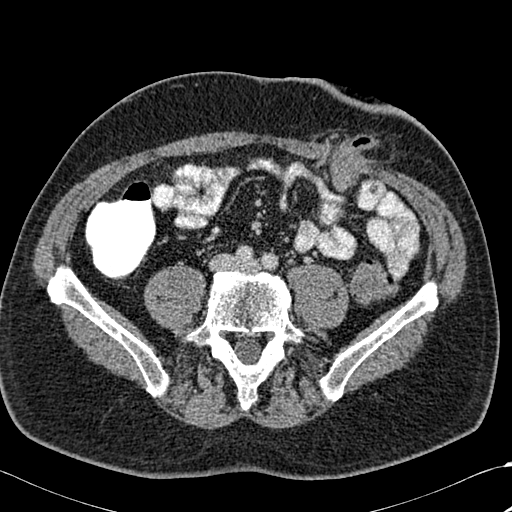 CT.
Bone at <bbox>320, 282, 437, 400</bbox>, <bbox>186, 270, 303, 409</bbox>, <bbox>47, 267, 168, 396</bbox>.